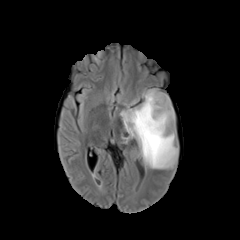
FLAIR MR.
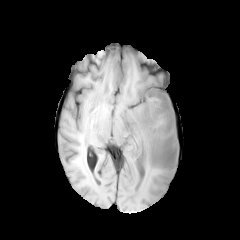
Same slice, T1-weighted magnetic resonance.
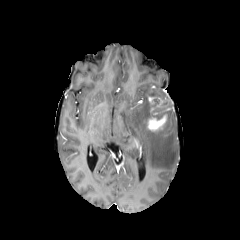
Post-contrast T1-weighted MR image of the same slice.
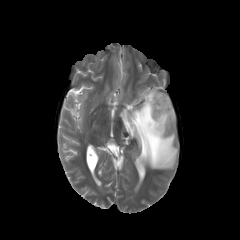
Same slice, T2-weighted magnetic resonance.
Brain
Findings:
- non-enhancing tumor core: [145, 88, 174, 132]
- edema: [116, 87, 178, 172]
- enhancing tumor: [148, 115, 166, 130]